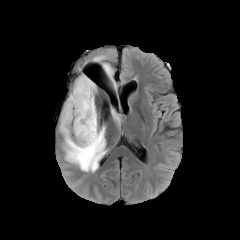
FLAIR MR.
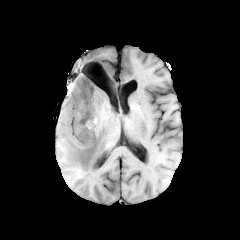
T1-weighted MR image.
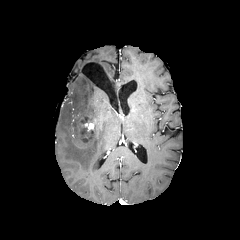
Same slice, post-contrast T1-weighted MRI.
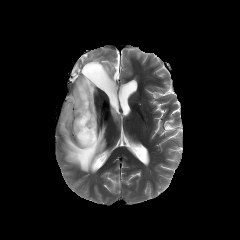
T2-weighted MRI of the same slice.
Head.
- enhancing tumor: (x1=84, y1=122, x2=93, y2=130)
- non-enhancing tumor core: (x1=80, y1=115, x2=93, y2=142)
- edema: (x1=111, y1=109, x2=121, y2=121), (x1=60, y1=73, x2=107, y2=172), (x1=94, y1=56, x2=116, y2=88)